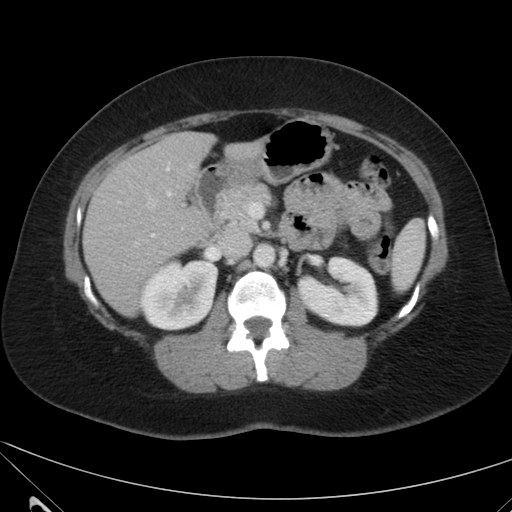
Computed tomography, 512x512
liver: (225, 142, 262, 163), (83, 132, 215, 314) | kidney: (142, 262, 216, 328), (300, 258, 375, 324)